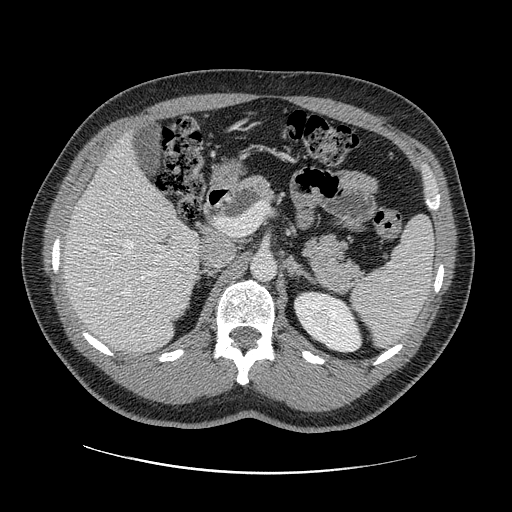

CT slice
{
  "pancreatic_tumor": [
    "225:188:260:217"
  ],
  "pancreas": [
    "302:231:364:293",
    "220:175:285:218"
  ]
}